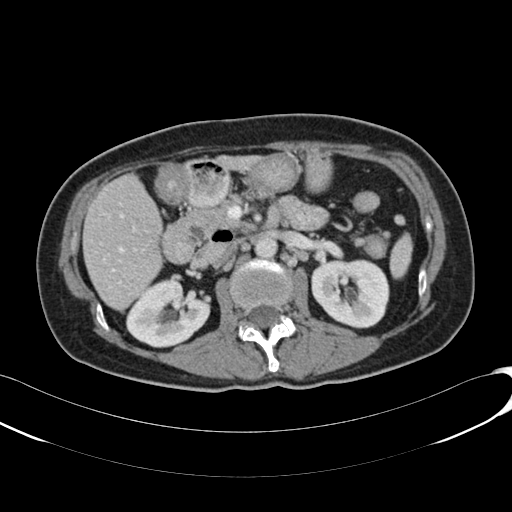

Image size 512x512; CT
Kidney — 312:261:387:326, 127:280:208:346.
Liver — 83:173:161:307, 217:155:257:169.